Slice index 128, Liver, CT slice
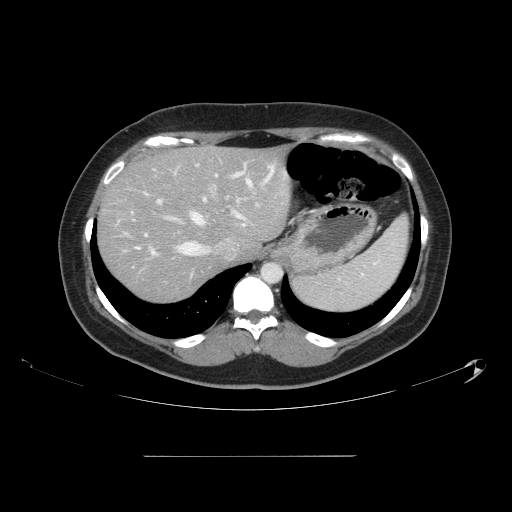
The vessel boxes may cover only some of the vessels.
<segmentation>
  <hepatic_vessel>x1=151 y1=248 x2=155 y2=254, x1=243 y1=223 x2=245 y2=225, x1=157 y1=199 x2=160 y2=203, x1=246 y1=178 x2=250 y2=185, x1=205 y1=249 x2=208 y2=252, x1=232 y1=210 x2=242 y2=217, x1=232 y1=171 x2=244 y2=176, x1=177 y1=242 x2=199 y2=253, x1=137 y1=247 x2=139 y2=249, x1=203 y1=197 x2=206 y2=200, x1=215 y1=174 x2=217 y2=176, x1=266 y1=165 x2=273 y2=179, x1=191 y1=212 x2=203 y2=223</hepatic_vessel>
</segmentation>